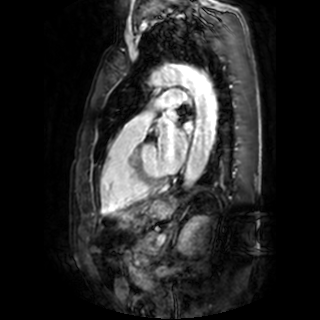

Magnetic resonance. Image size 320x320.
Left atrium — <bbox>167, 109, 177, 119</bbox>, <bbox>184, 122, 192, 131</bbox>, <bbox>157, 118, 187, 172</bbox>.